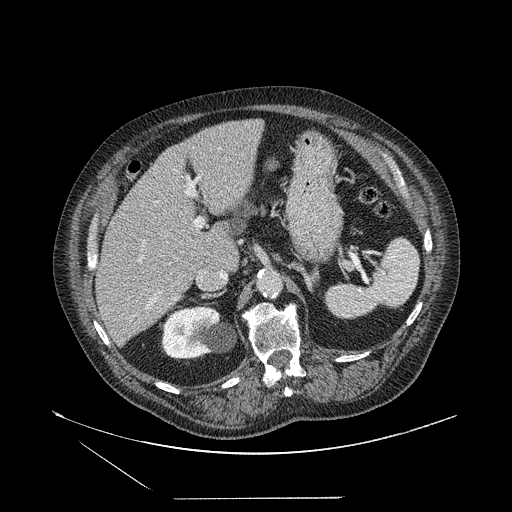 CT image
pancreas:
  - rect(227, 196, 267, 236)